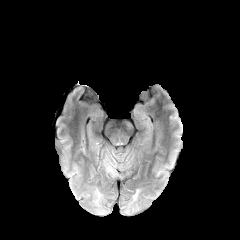
FLAIR MR image.
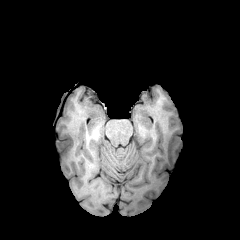
T1-weighted magnetic resonance of the same slice.
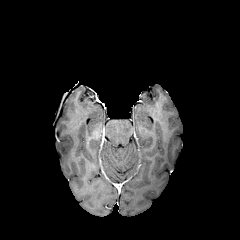
Post-contrast T1-weighted MR.
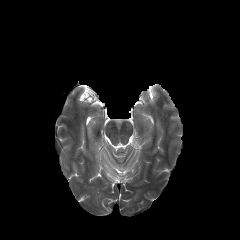
T2-weighted magnetic resonance of the same slice.
Image size 240x240 | Head
Edema at box(105, 163, 113, 176).